CT scan slice
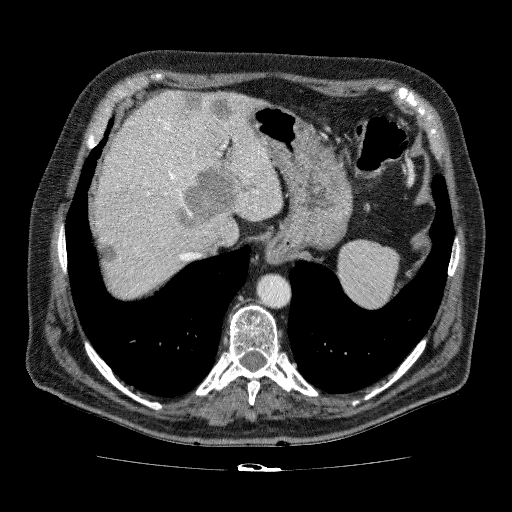
Findings:
* liver: box(88, 90, 282, 299)
* focal liver lesion: box(134, 256, 149, 266); box(174, 162, 239, 232); box(97, 240, 119, 264); box(176, 91, 235, 121)